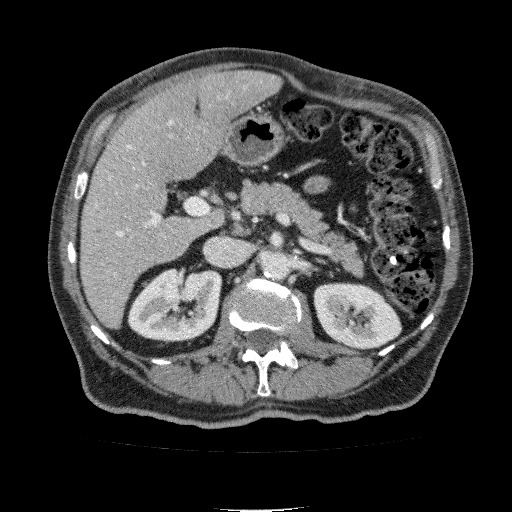 CT scan slice
Annotated regions:
* liver: x1=82, y1=71, x2=282, y2=328
* kidney: x1=315, y1=284, x2=400, y2=348; x1=129, y1=270, x2=220, y2=339